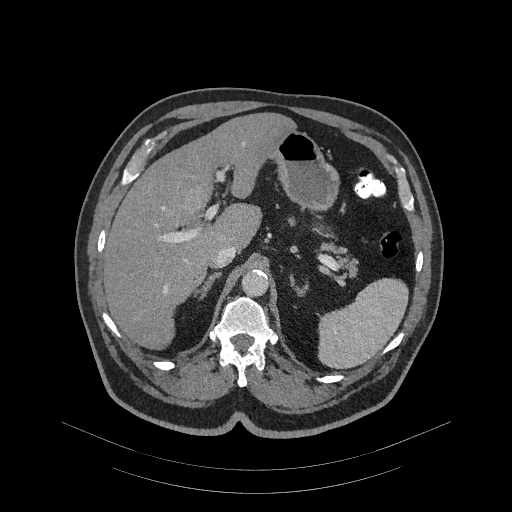
512x512 px. Abdomen. CT scan slice.

- pancreas: 320 241 358 276